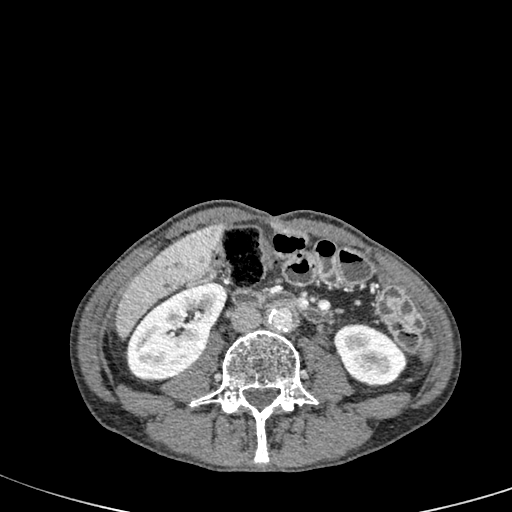 Computed tomography | Image size 512x512
<segmentation>
  <kidney><box>127,282,225,379</box>, <box>335,325,405,384</box></kidney>
  <liver><box>117,223,223,339</box></liver>
</segmentation>